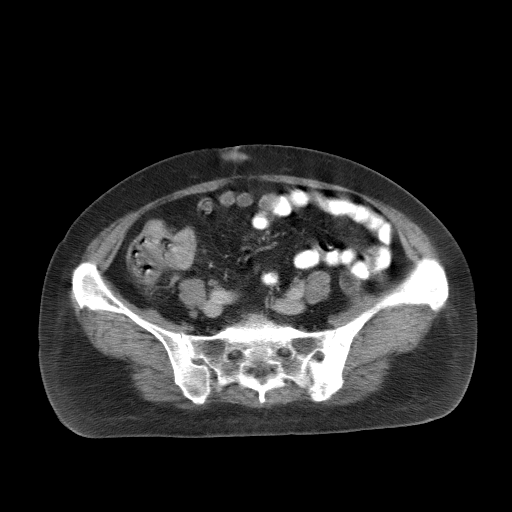 CT scan slice
* colon tumor: 145, 221, 195, 269